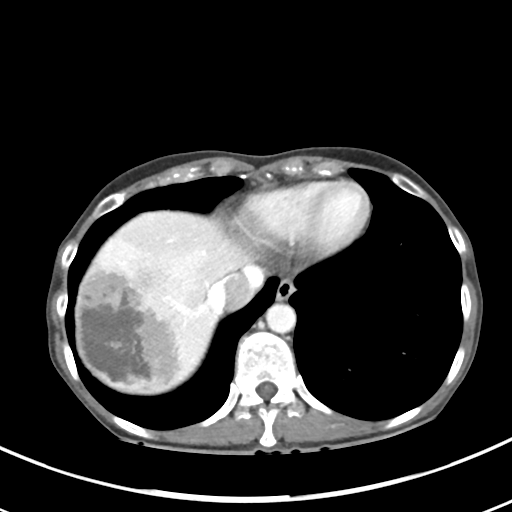 CT image. Abdomen. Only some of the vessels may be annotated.
Liver tumor — [x1=77, y1=259, x2=187, y2=394].